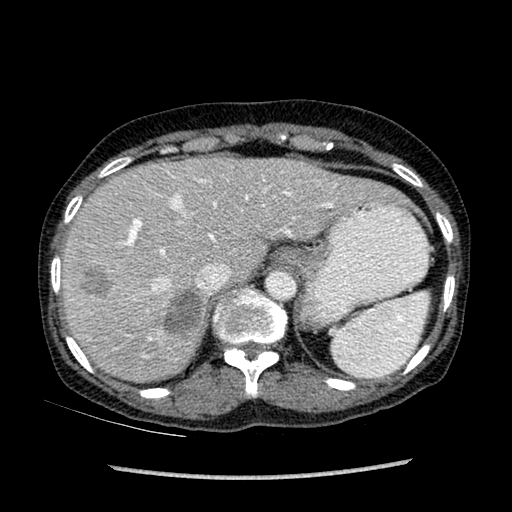
Computed tomography.

Liver — l=61, t=157, r=402, b=381.
Hepatic lesion — l=80, t=265, r=111, b=296; l=165, t=288, r=202, b=333.